FLAIR magnetic resonance.
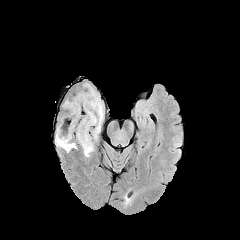
T1-weighted MR image.
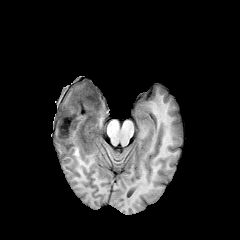
Post-contrast T1-weighted magnetic resonance.
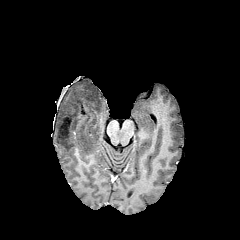
T2-weighted MR image.
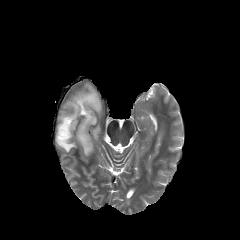
Head
* edema: {"x1": 55, "y1": 83, "x2": 103, "y2": 157}
* non-enhancing tumor core: {"x1": 58, "y1": 90, "x2": 99, "y2": 139}